FLAIR MRI.
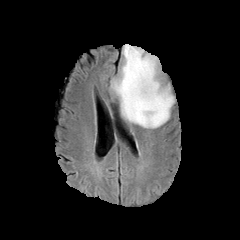
T1-weighted MRI.
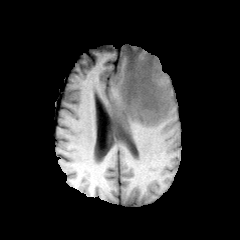
Post-contrast T1-weighted magnetic resonance.
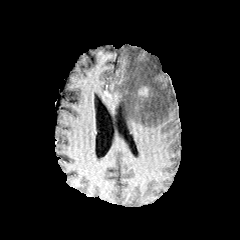
T2-weighted magnetic resonance.
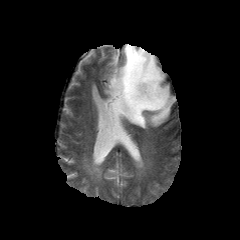
The enhancing tumor is bounded by <bbox>137, 86, 149, 97</bbox>. The edema is located at <bbox>109, 44, 175, 128</bbox>.